Medial temporal lobe, Magnetic resonance, Slice 17 of 32

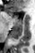 - anterior hippocampus: 13 16 21 20, 9 12 12 15
- posterior hippocampus: 10 21 22 40